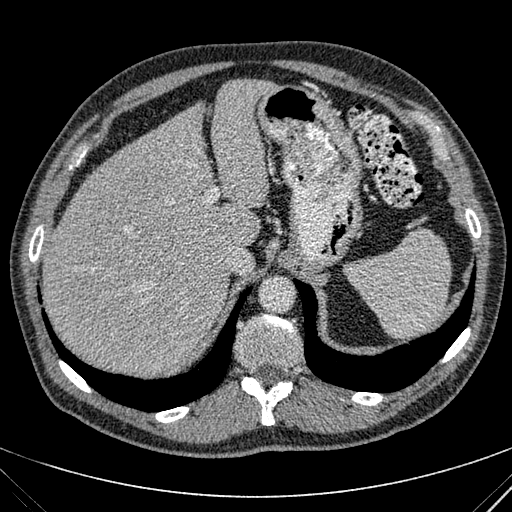 Image size 512x512. CT scan slice.

Liver: bounding box box=[43, 79, 279, 373].